Computed tomography, Field of view 369 mm wide, 0.80 mm slice spacing 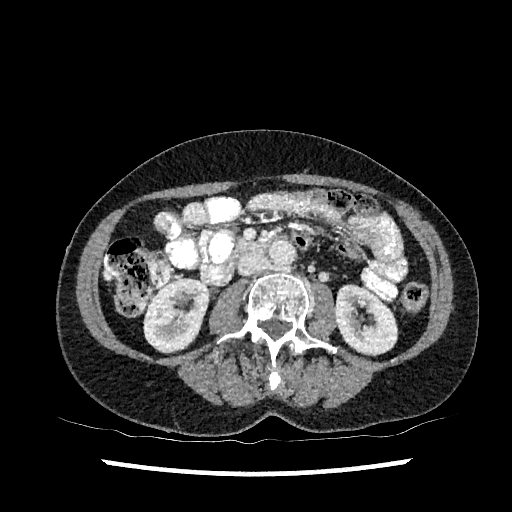 <segmentation>
  <kidney>144 279 208 351, 336 285 396 353</kidney>
</segmentation>